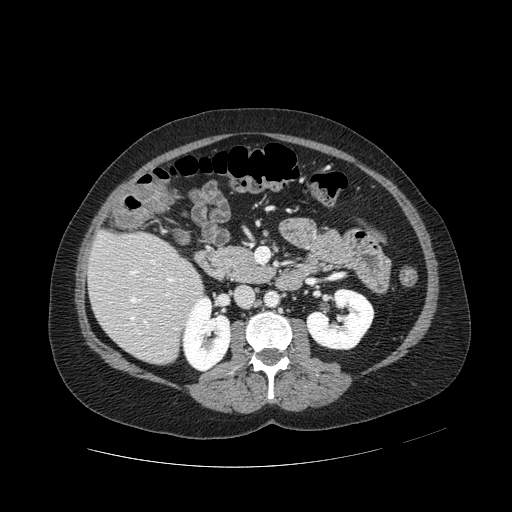
CT slice, Abdomen

The pancreas appears at (224, 247, 270, 283).